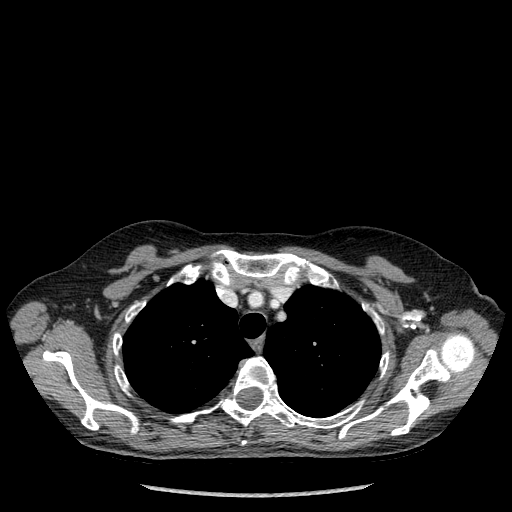
CT | Chest

{
  "lung": [
    "122, 279, 265, 413",
    "263, 285, 380, 417"
  ],
  "bone": [
    "380, 352, 389, 377",
    "112, 333, 121, 355",
    "167, 264, 200, 285",
    "212, 250, 330, 292",
    "170, 333, 475, 438",
    "371, 308, 384, 334",
    "42, 350, 138, 433",
    "114, 365, 129, 394",
    "125, 301, 145, 322"
  ]
}